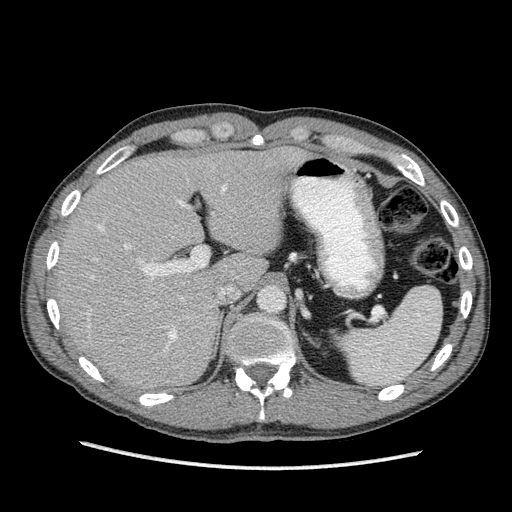 CT slice | 512x512 px | Liver

The liver is at 53 144 317 393.